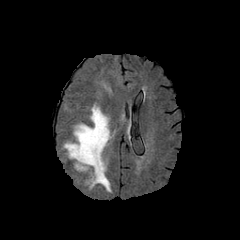
FLAIR MRI.
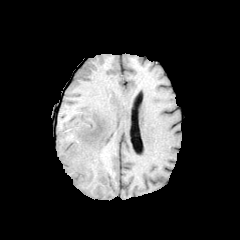
Same slice, T1-weighted MR image.
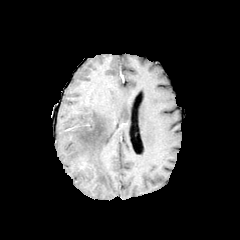
Post-contrast T1-weighted MRI.
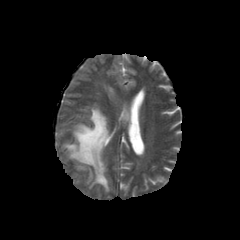
T2-weighted MR.
Head | 240x240
Edema — left=62, top=104, right=113, bottom=191.